Head | Slice 64 of 155
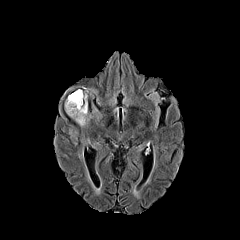
FLAIR MR image.
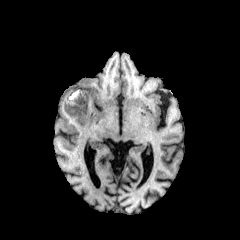
T1-weighted MR image.
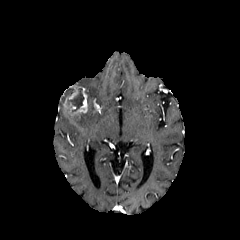
Post-contrast T1-weighted MRI.
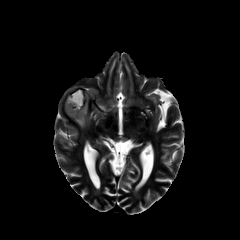
T2-weighted MRI.
non-enhancing tumor core: rect(67, 91, 83, 111) | enhancing tumor: rect(63, 85, 88, 118) | edema: rect(86, 88, 99, 99); rect(70, 111, 92, 127)